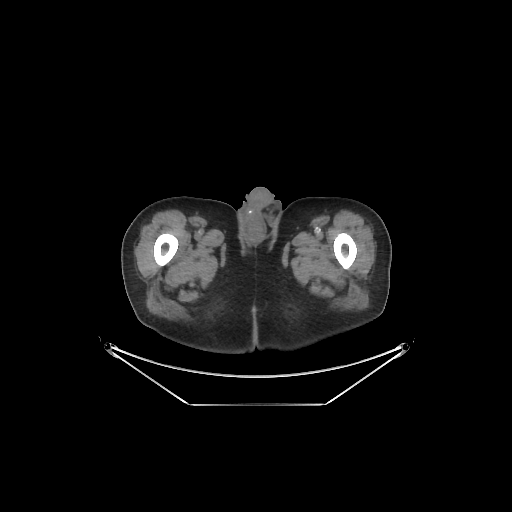

CT

<segmentation>
  <bone>bbox(333, 233, 356, 269); bbox(154, 232, 178, 266)</bone>
</segmentation>